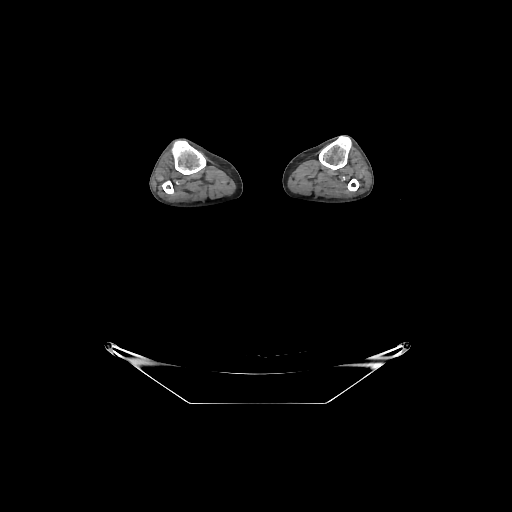
CT scan slice

Bone at 162, 181, 173, 193; 172, 140, 205, 174; 319, 136, 351, 169; 348, 179, 359, 191.